Brain, Image width 240 mm, Slice 41 of 155, 240x240
FLAIR MRI.
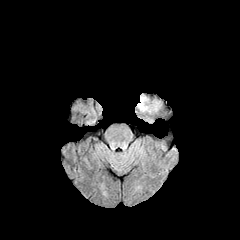
T1-weighted MRI.
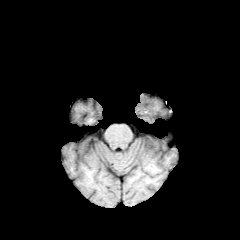
Post-contrast T1-weighted MRI.
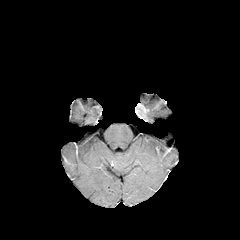
T2-weighted magnetic resonance.
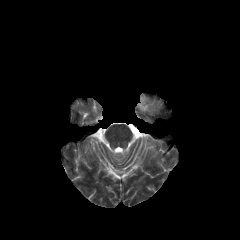
Annotated regions:
* edema: 140 94 149 102, 149 101 160 113
* non-enhancing tumor core: 139 101 151 112